240x240 px
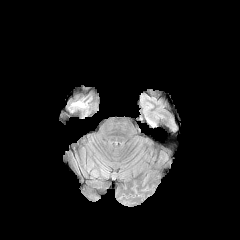
FLAIR MR image.
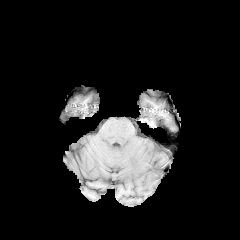
T1-weighted magnetic resonance.
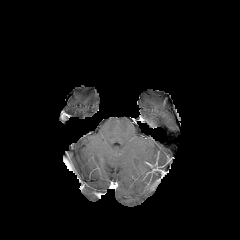
Same slice, post-contrast T1-weighted MR.
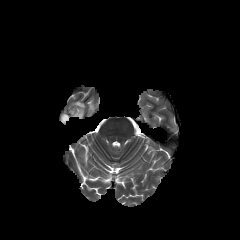
T2-weighted MRI.
edema:
  - [71, 99, 87, 108]